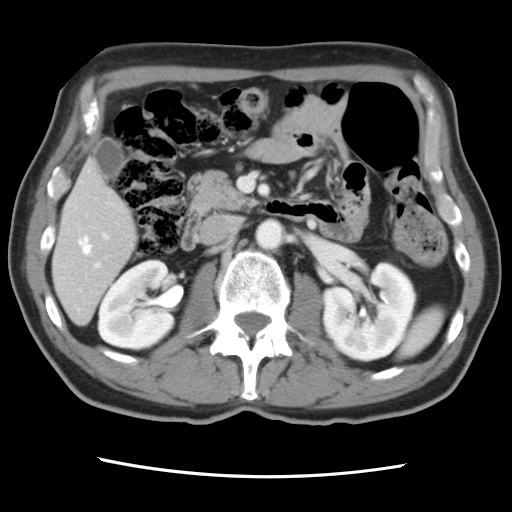 CT image. 512x512 px. Liver.
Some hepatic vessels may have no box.
{"hepatic_vessel": ["79:237:90:253", "96:263:99:266", "103:234:107:238"]}